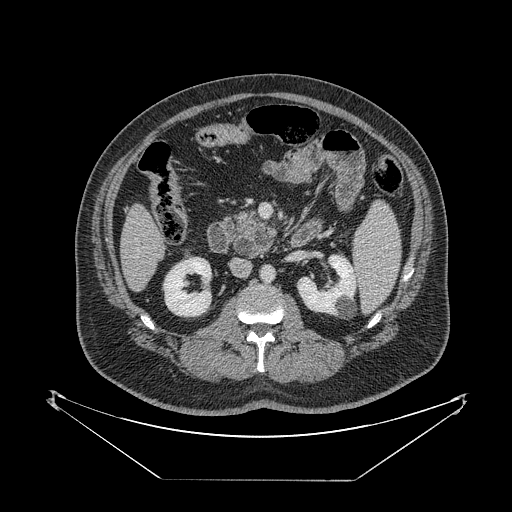
Computed tomography
The pancreas is located at 232,212,274,256.